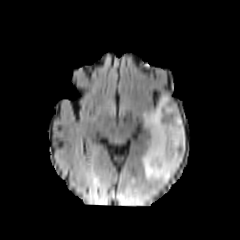
FLAIR MR.
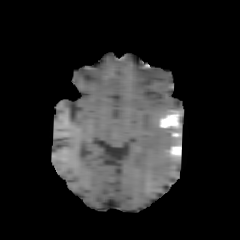
Same slice, T1-weighted MRI.
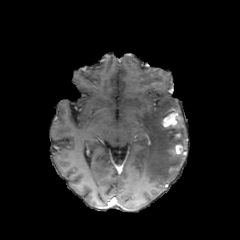
Same slice, post-contrast T1-weighted magnetic resonance.
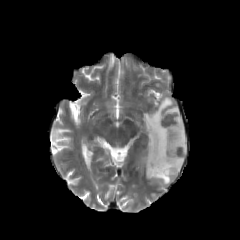
T2-weighted magnetic resonance of the same slice.
The edema is at box=[140, 93, 186, 184]. The non-enhancing tumor core appears at box=[167, 145, 174, 157]. 2 enhancing tumor regions appear at box=[162, 111, 180, 127]; box=[169, 144, 186, 155].